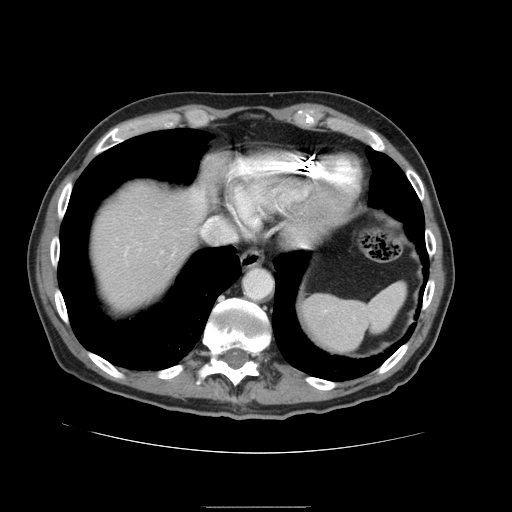

CT slice. The spleen is bounded by {"x1": 303, "y1": 285, "x2": 405, "y2": 354}.